FLAIR MRI.
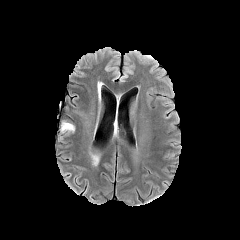
T1-weighted MR image.
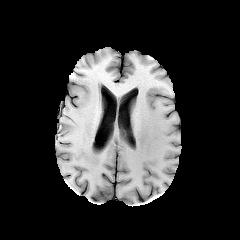
Post-contrast T1-weighted MRI.
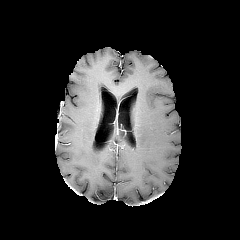
T2-weighted MR.
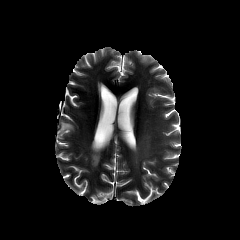
Findings:
- edema: (left=60, top=124, right=69, bottom=133), (left=90, top=153, right=98, bottom=165)